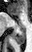
MR. Hippocampus.
Posterior hippocampus at [13,27,25,44].